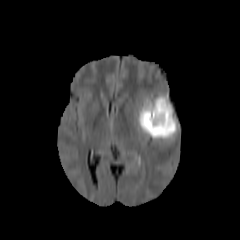
FLAIR magnetic resonance.
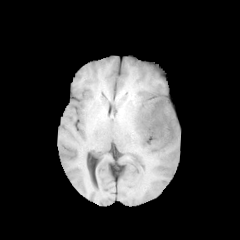
T1-weighted MRI.
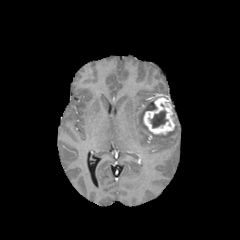
Same slice, post-contrast T1-weighted MR.
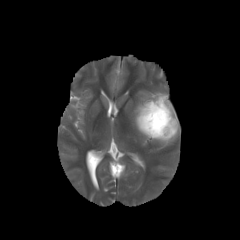
T2-weighted MR.
Brain.
• enhancing tumor: box=[143, 96, 175, 136]
• edema: box=[133, 94, 179, 144]
• non-enhancing tumor core: box=[151, 111, 167, 127]